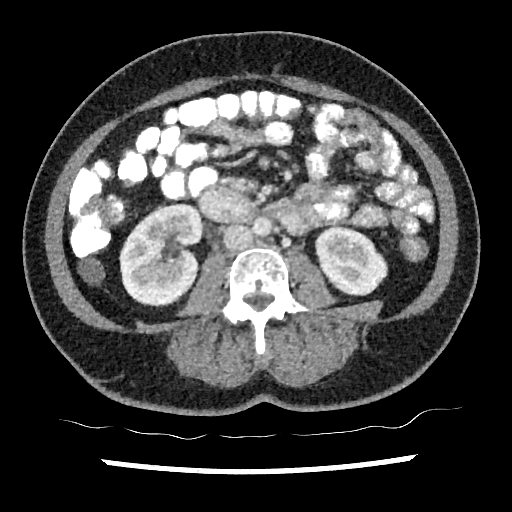 CT
Annotated regions:
• kidney: [x1=316, y1=228, x2=384, y2=294], [x1=120, y1=205, x2=201, y2=304]